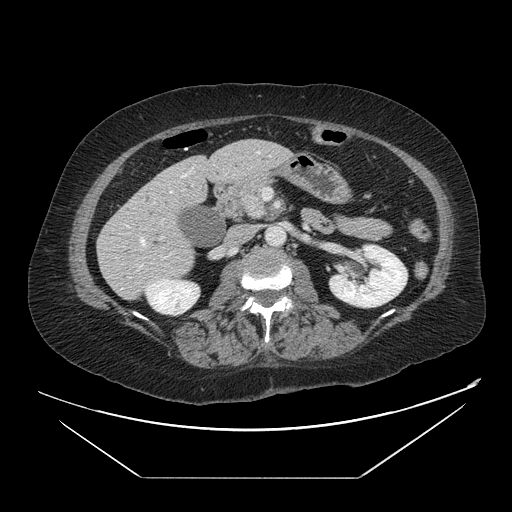 Abdomen; CT slice; Image size 512x512
pancreatic_tumor:
  - [245, 195, 264, 217]
pancreas:
  - [233, 177, 271, 219]